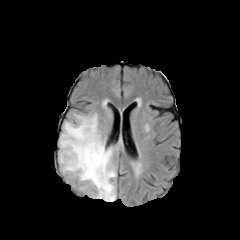
FLAIR MR.
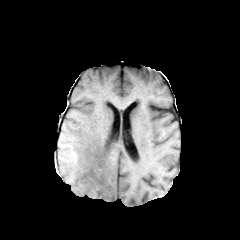
T1-weighted MRI of the same slice.
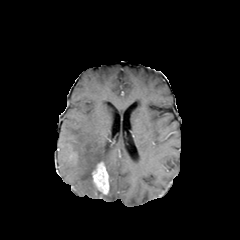
Post-contrast T1-weighted magnetic resonance of the same slice.
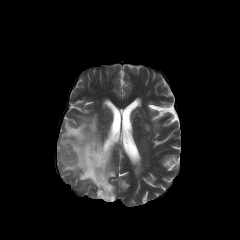
Same slice, T2-weighted MR.
edema: (58, 114, 116, 201) | enhancing tumor: (92, 162, 109, 195)